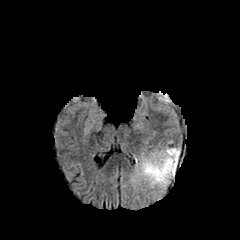
FLAIR magnetic resonance.
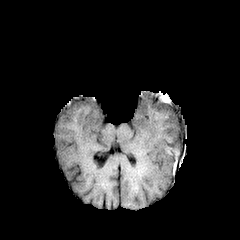
T1-weighted MR.
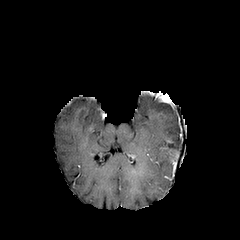
Post-contrast T1-weighted MR.
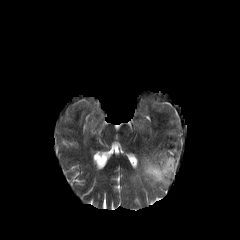
T2-weighted magnetic resonance of the same slice.
Head
Edema = rect(142, 148, 179, 186).